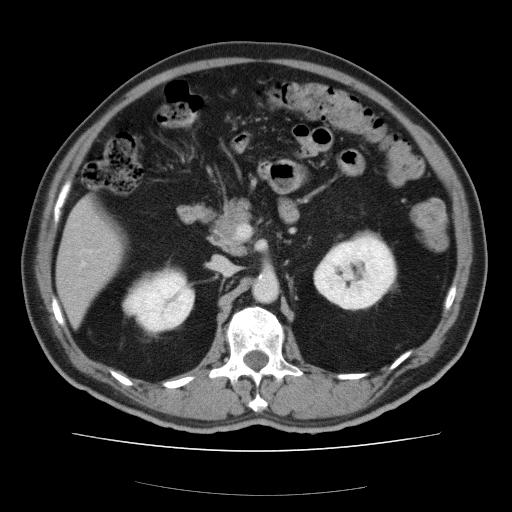 CT; Abdomen
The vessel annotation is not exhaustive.
Segmented structures:
* hepatic vessel: {"x1": 81, "y1": 262, "x2": 84, "y2": 265}